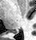

MR | Medial temporal lobe | 36x40
Segmented structures:
- posterior hippocampus: left=11, top=31, right=18, bottom=33